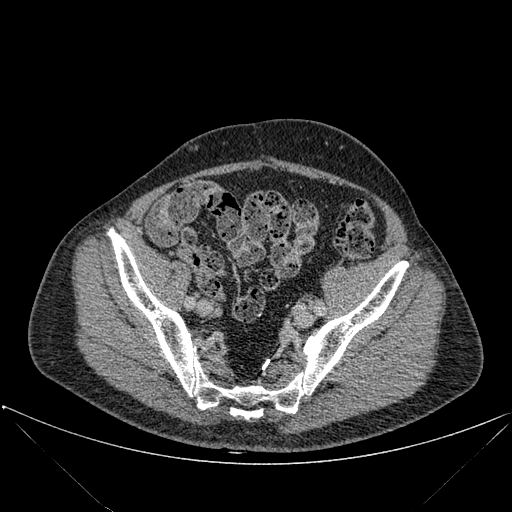

Computed tomography; Image size 512x512
2 bone regions appear at (108, 228, 408, 413), (230, 408, 262, 418).